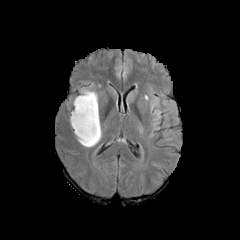
FLAIR magnetic resonance.
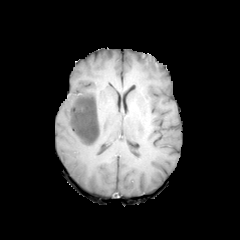
T1-weighted magnetic resonance.
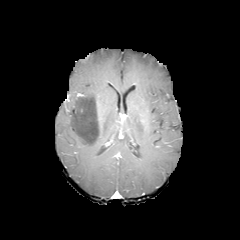
Post-contrast T1-weighted MR.
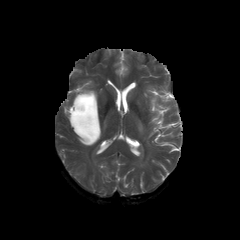
T2-weighted magnetic resonance.
240x240 px.
Non-enhancing tumor core: x1=70 y1=94 x2=99 y2=143.
Edema: x1=146 y1=92 x2=163 y2=129, x1=78 y1=85 x2=99 y2=111, x1=68 y1=94 x2=102 y2=147.